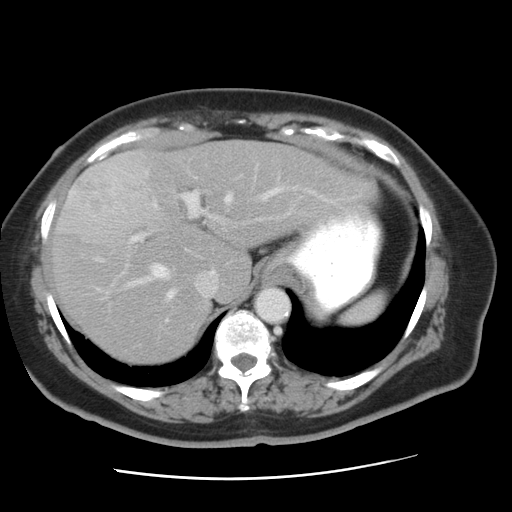
Liver; CT; 512x512

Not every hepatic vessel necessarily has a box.
liver tumor: (left=60, top=156, right=156, bottom=242) | hepatic vessel: (left=195, top=269, right=217, bottom=296), (left=95, top=256, right=101, bottom=260), (left=166, top=289, right=174, bottom=297), (left=127, top=264, right=168, bottom=286), (left=181, top=190, right=222, bottom=222), (left=310, top=191, right=314, bottom=193), (left=261, top=187, right=281, bottom=199), (left=129, top=232, right=143, bottom=242), (left=224, top=193, right=231, bottom=202)